Slice 570/856 | Field of view 373x373 mm | CT slice 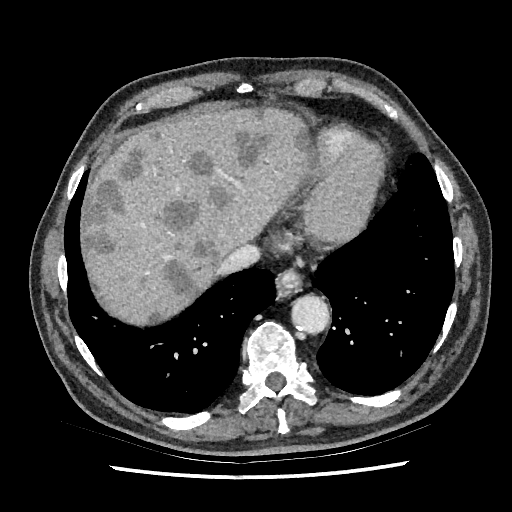 Annotated regions:
• hepatic lesion: l=148, t=132, r=160, b=143; l=194, t=233, r=221, b=269; l=140, t=276, r=146, b=284; l=147, t=311, r=160, b=322; l=208, t=186, r=227, b=209; l=252, t=108, r=265, b=120; l=83, t=179, r=125, b=254; l=295, t=129, r=309, b=170; l=235, t=128, r=275, b=168; l=162, t=260, r=197, b=298; l=120, t=151, r=142, b=182; l=174, t=242, r=182, b=250; l=187, t=150, r=213, b=178; l=156, t=201, r=200, b=231
• liver: l=85, t=107, r=307, b=322